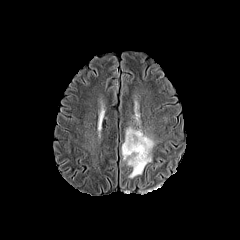
FLAIR MR image.
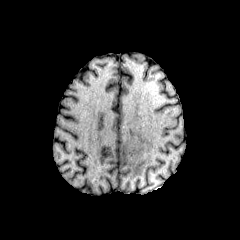
T1-weighted MR image.
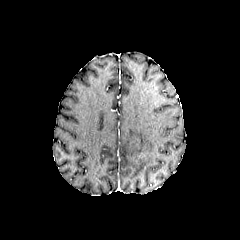
Same slice, post-contrast T1-weighted MR.
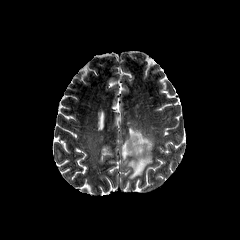
T2-weighted MR.
The edema is at bbox=[121, 125, 155, 178].